FLAIR MR image.
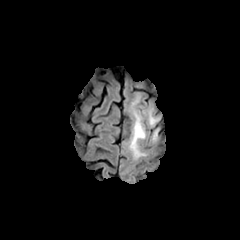
T1-weighted MR.
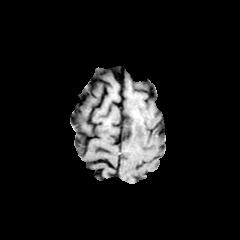
Post-contrast T1-weighted MRI.
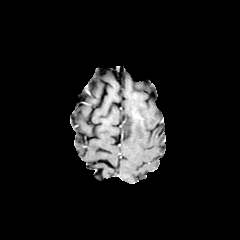
T2-weighted MR image.
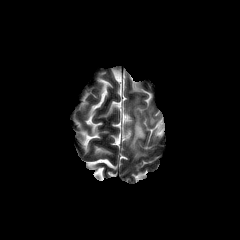
Brain
The edema appears at l=128, t=107, r=158, b=158.